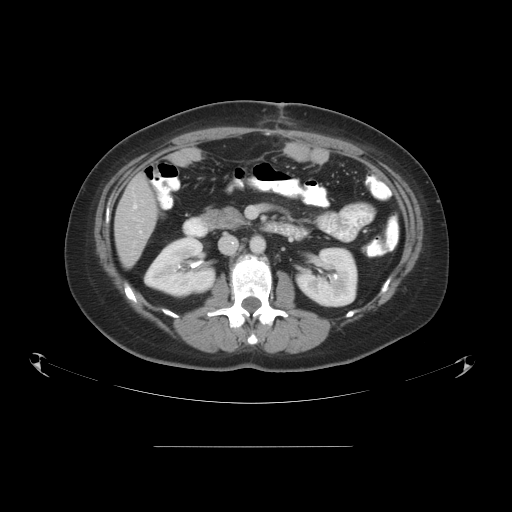 512x512. CT scan slice. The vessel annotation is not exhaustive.
* hepatic vessel: rect(133, 200, 144, 208); rect(133, 241, 136, 245); rect(133, 187, 135, 197); rect(133, 217, 144, 234)